Image size 34x49 | MRI slice | Slice 20 of 30 | Medial temporal lobe

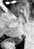 - posterior hippocampus: 7:37:23:43